Head. Slice index 115.
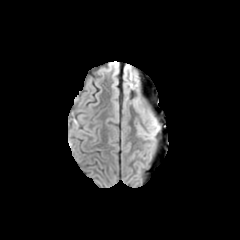
FLAIR MR image.
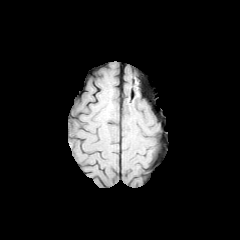
T1-weighted magnetic resonance.
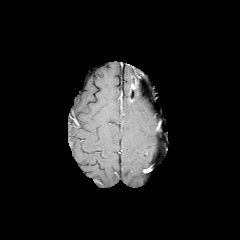
Post-contrast T1-weighted MRI of the same slice.
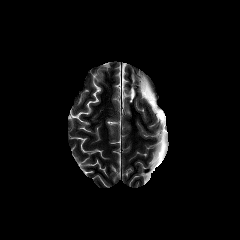
T2-weighted MR image of the same slice.
The edema appears at bbox(142, 115, 157, 139).